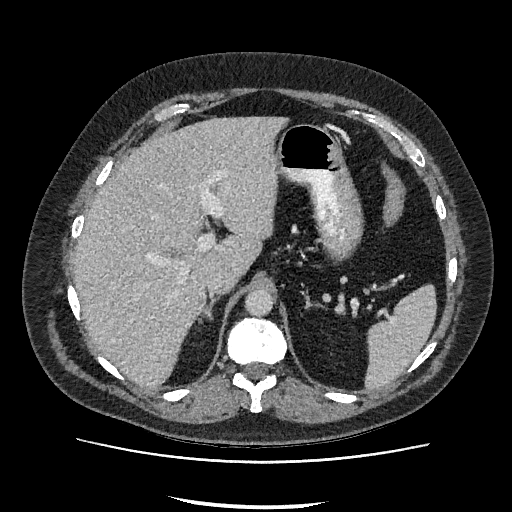 Computed tomography; 512x512 px
Liver: (left=76, top=117, right=283, bottom=388).